Slice 48/155
FLAIR MRI.
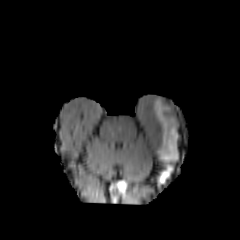
T1-weighted MR.
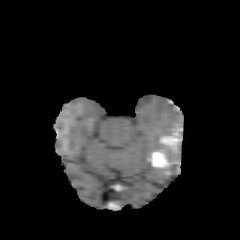
Post-contrast T1-weighted magnetic resonance.
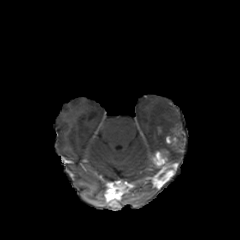
T2-weighted MRI.
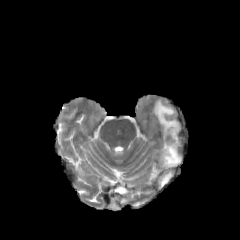
The non-enhancing tumor core is located at left=167, top=126, right=182, bottom=147. The edema is located at left=152, top=98, right=182, bottom=165. 2 enhancing tumor regions are located at left=154, top=150, right=167, bottom=165; left=166, top=136, right=178, bottom=145.